CT image
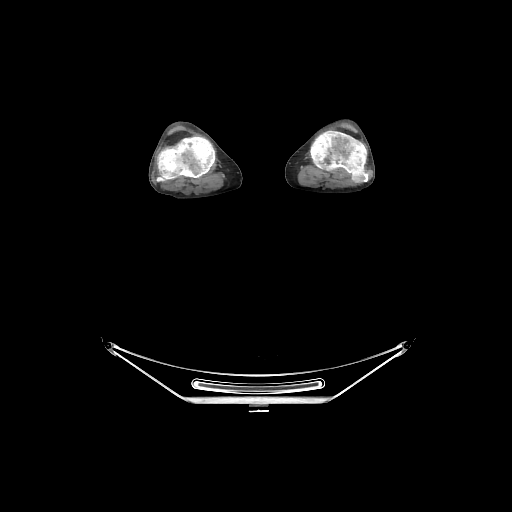 2 bone regions are bounded by (157, 137, 214, 181), (310, 131, 368, 181).